Lower abdomen; CT image
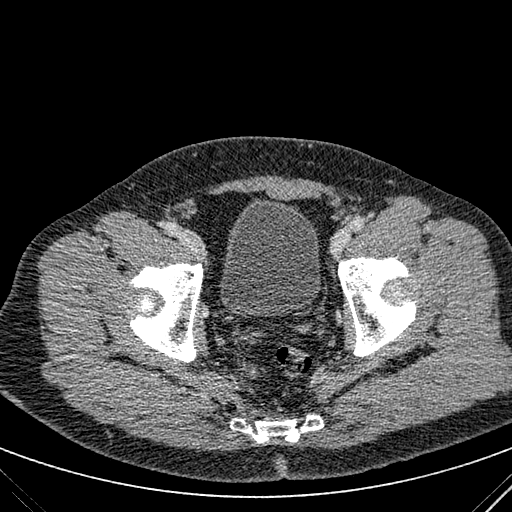
{"urinary_bladder": ["219,197,321,316"]}